FLAIR MR.
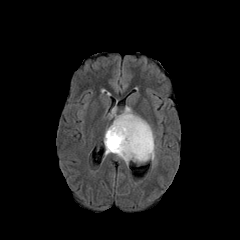
T1-weighted magnetic resonance.
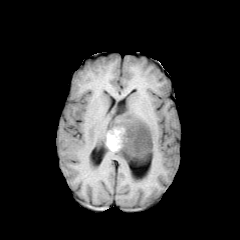
Post-contrast T1-weighted MRI.
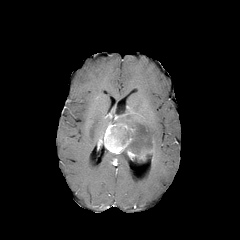
T2-weighted MR.
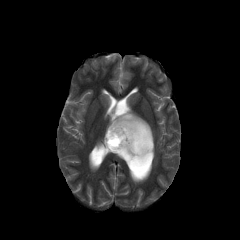
Head; Image size 240x240
Non-enhancing tumor core — x1=126 y1=121 x2=152 y2=154, x1=118 y1=150 x2=152 y2=164.
Edema — x1=106 y1=99 x2=157 y2=165, x1=103 y1=149 x2=129 y2=167.
Enhancing tumor — x1=104 y1=115 x2=142 y2=154, x1=126 y1=149 x2=153 y2=159.